CT; Abdomen; Slice 26/141

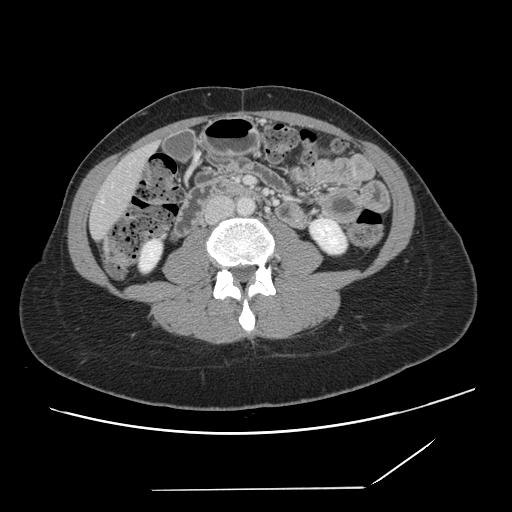 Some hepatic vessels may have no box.
The hepatic vessel lies within bbox=[101, 196, 103, 202].